CT image.
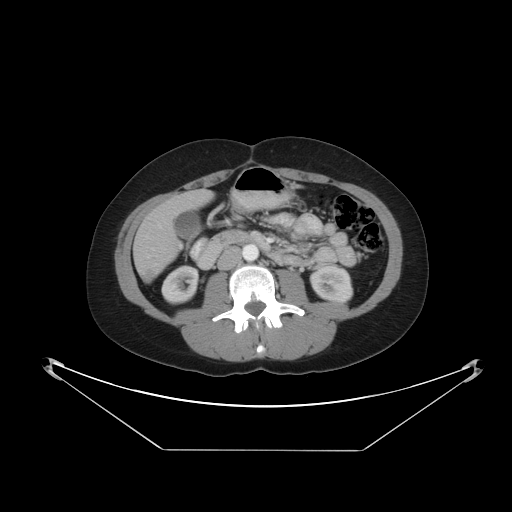 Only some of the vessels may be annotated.
liver_tumor:
  - 146:274:154:280
hepatic_vessel:
  - 147:255:149:257
  - 158:223:160:227
  - 155:264:157:265